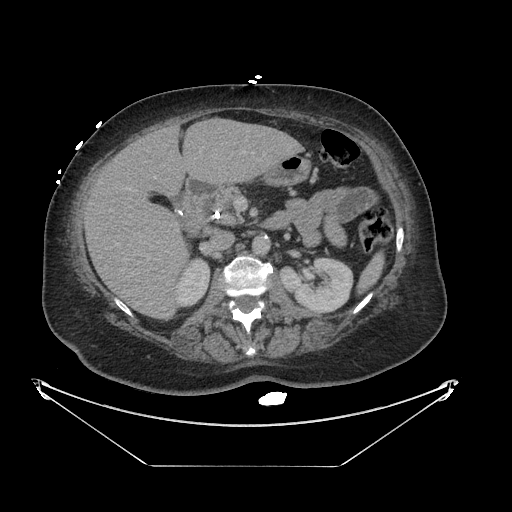

CT image; Abdomen
The pancreas is at x1=212, y1=187, x2=240, y2=226. The pancreatic tumor lies within x1=221, y1=202, x2=231, y2=212.